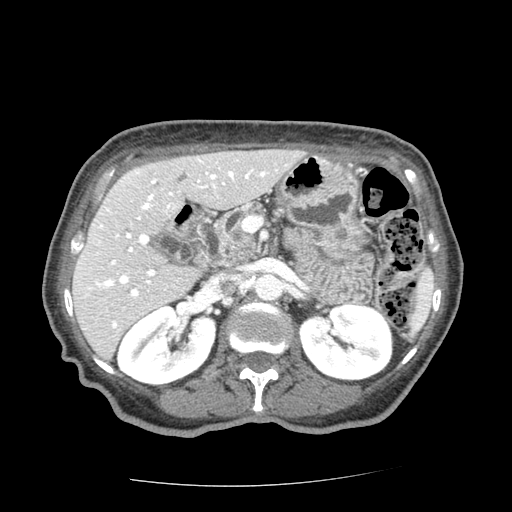

CT slice
2 pancreas regions are bounded by bbox(240, 244, 256, 263); bbox(215, 202, 264, 265). The pancreatic tumor is located at bbox(222, 223, 255, 263).